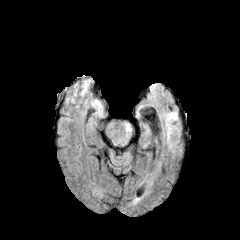
FLAIR MR.
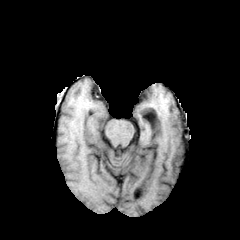
T1-weighted MR image.
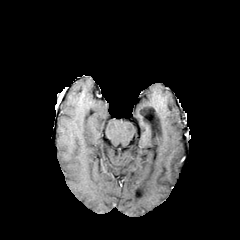
Post-contrast T1-weighted MRI of the same slice.
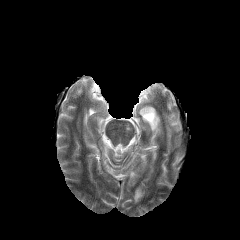
T2-weighted MRI.
Head
edema: (x1=165, y1=113, x2=177, y2=147)